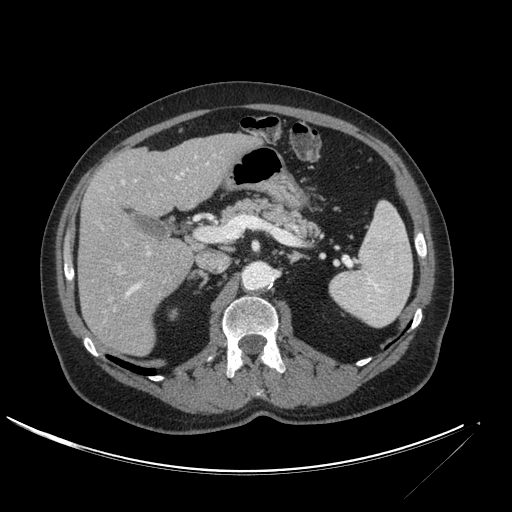 CT slice
Liver — bbox(78, 134, 263, 355).